Slice 37/85 | Abdomen | 512x512 px | CT image 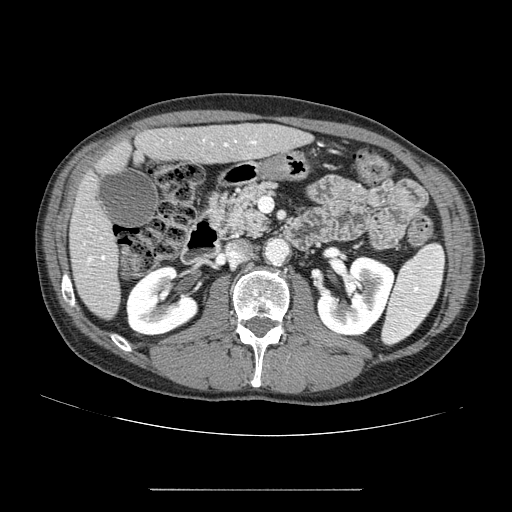 Pancreas: bounding box bbox(209, 182, 276, 239).